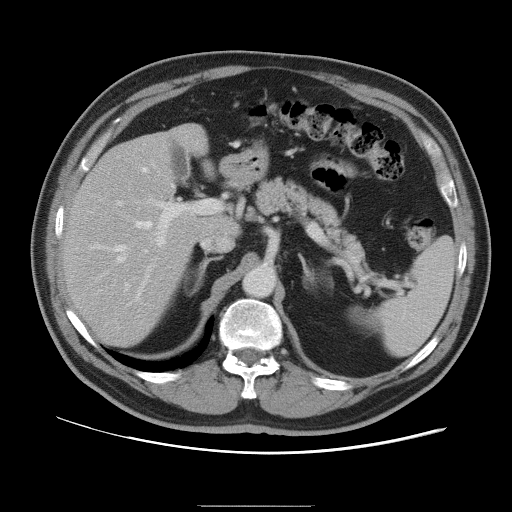
CT; Abdomen

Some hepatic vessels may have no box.
Segmented structures:
* hepatic vessel (largest 15 of 16): {"x1": 125, "y1": 283, "x2": 129, "y2": 293}, {"x1": 151, "y1": 161, "x2": 155, "y2": 167}, {"x1": 149, "y1": 198, "x2": 164, "y2": 206}, {"x1": 153, "y1": 257, "x2": 156, "y2": 260}, {"x1": 101, "y1": 271, "x2": 108, "y2": 275}, {"x1": 130, "y1": 262, "x2": 154, "y2": 303}, {"x1": 136, "y1": 221, "x2": 151, "y2": 228}, {"x1": 171, "y1": 184, "x2": 172, "y2": 186}, {"x1": 142, "y1": 167, "x2": 147, "y2": 172}, {"x1": 90, "y1": 243, "x2": 104, "y2": 248}, {"x1": 94, "y1": 278, "x2": 98, "y2": 281}, {"x1": 114, "y1": 245, "x2": 130, "y2": 262}, {"x1": 117, "y1": 200, "x2": 121, "y2": 204}, {"x1": 210, "y1": 225, "x2": 211, "y2": 226}, {"x1": 157, "y1": 230, "x2": 164, "y2": 248}